Computed tomography. Slice 48 of 85. Field of view 500 mm wide, 2.50 mm slice spacing. Image size 512x512. 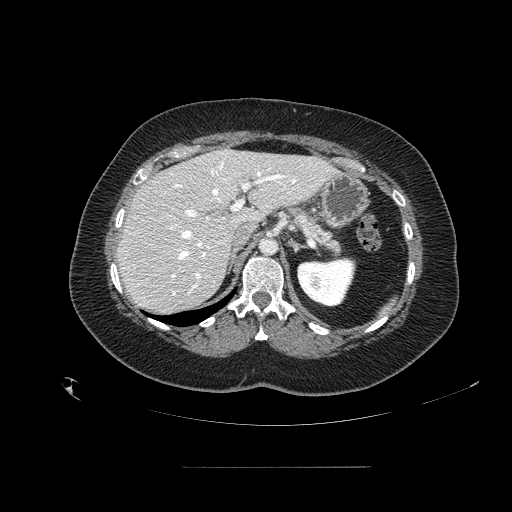

The pancreas is bounded by 284, 204, 341, 258.